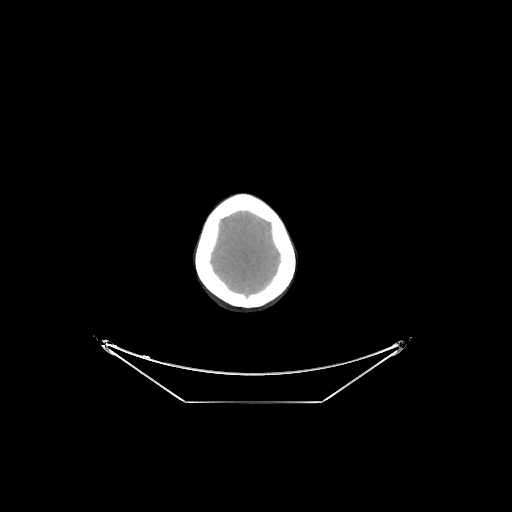

CT slice; 512x512
The brain lies within [210,210,280,298].